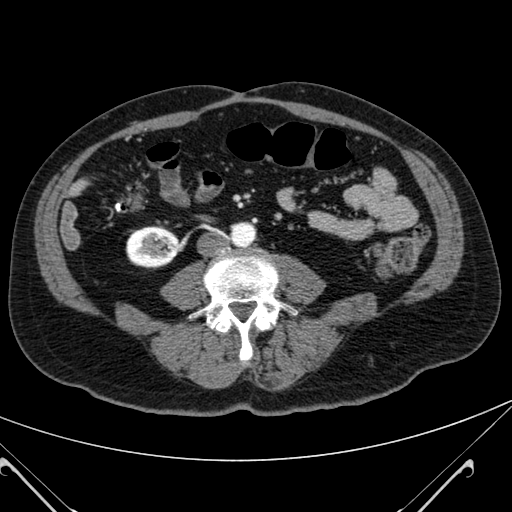
CT.
The kidney is at [127, 227, 178, 266].